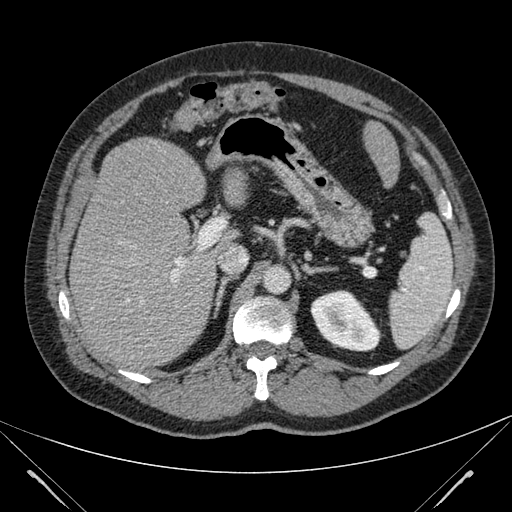

512x512, CT slice
The kidney appears at x1=311, y1=291, x2=379, y2=350. 4 liver regions appear at x1=364, y1=121, x2=399, y2=187; x1=225, y1=171, x2=245, y2=204; x1=215, y1=229, x2=237, y2=252; x1=61, y1=137, x2=216, y2=374.